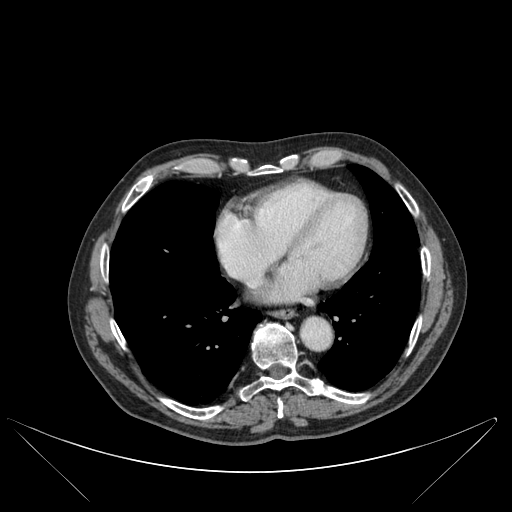

CT scan slice | 512x512 px

lung: x1=109 y1=181 x2=261 y2=404, x1=319 y1=164 x2=420 y2=390 | bone: x1=100 y1=248 x2=108 y2=279, x1=421 y1=247 x2=430 y2=275, x1=408 y1=317 x2=421 y2=353, x1=122 y1=175 x2=152 y2=210, x1=240 y1=323 x2=368 y2=404, x1=252 y1=166 x2=280 y2=174, x1=110 y1=320 x2=124 y2=348, x1=278 y1=399 x2=282 y2=417, x1=160 y1=398 x2=222 y2=419, x1=401 y1=190 x2=418 y2=214